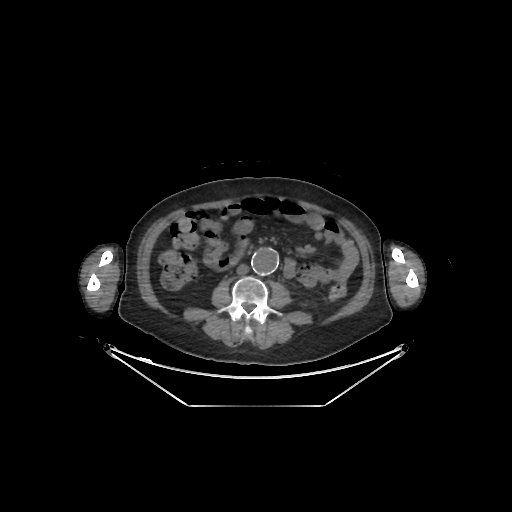

CT slice. bone:
  - {"x1": 99, "y1": 250, "x2": 112, "y2": 266}
  - {"x1": 87, "y1": 274, "x2": 100, "y2": 291}
  - {"x1": 392, "y1": 248, "x2": 418, "y2": 288}
  - {"x1": 229, "y1": 277, "x2": 269, "y2": 335}